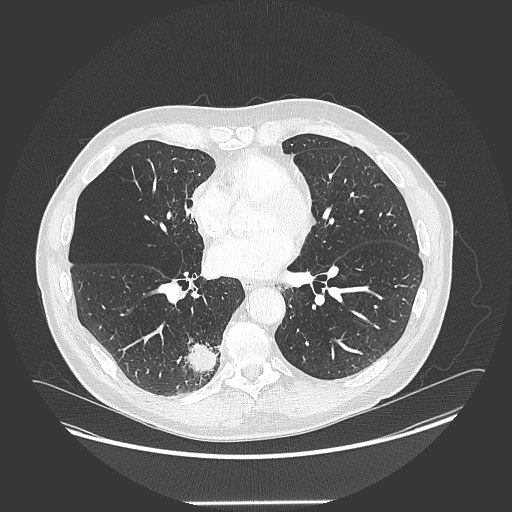

Image size 512x512, Lung, CT image
- lung tumor: {"x1": 187, "y1": 344, "x2": 216, "y2": 372}